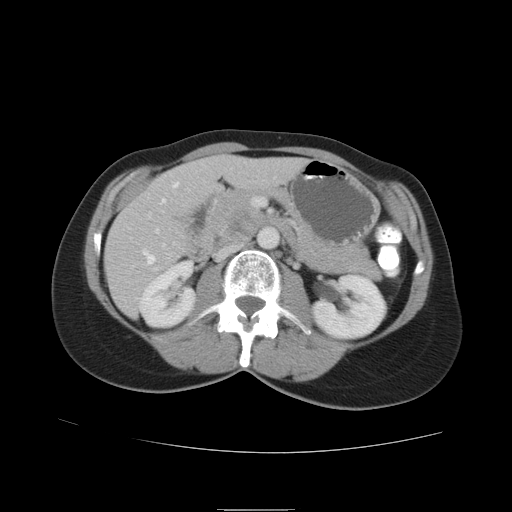
CT. Abdomen. 512x512 px.
Pancreas = box=[194, 188, 381, 280].